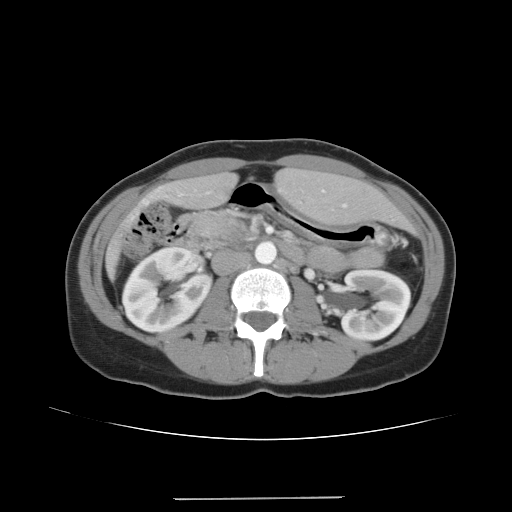
CT. The pancreas appears at region(193, 212, 248, 246).